Head. Slice 58 of 155.
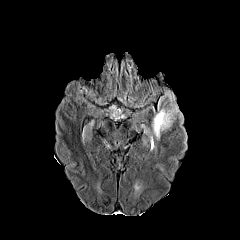
FLAIR MRI.
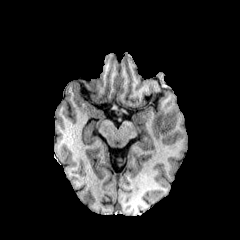
T1-weighted MRI.
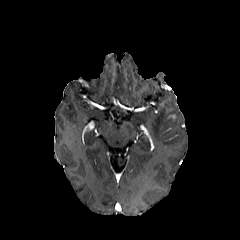
Same slice, post-contrast T1-weighted MRI.
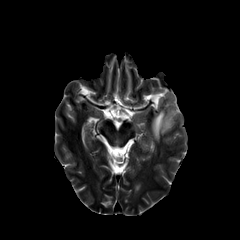
T2-weighted magnetic resonance.
{
  "edema": [
    "x1=150 y1=92 x2=183 y2=141"
  ]
}